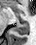 MR. Hippocampus.
Posterior hippocampus: 13 23 28 34.